Field of view 392x392 mm. Image size 512x512. CT image. Slice index 37. 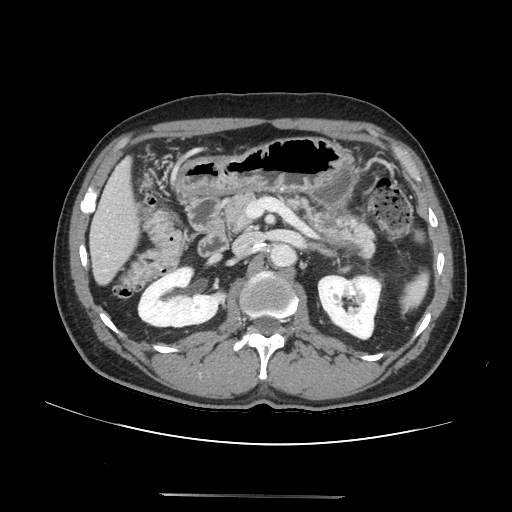
3 pancreas regions appear at [225, 191, 256, 230], [325, 217, 375, 260], [283, 194, 323, 232]. The pancreatic tumor is at [316, 213, 351, 238].